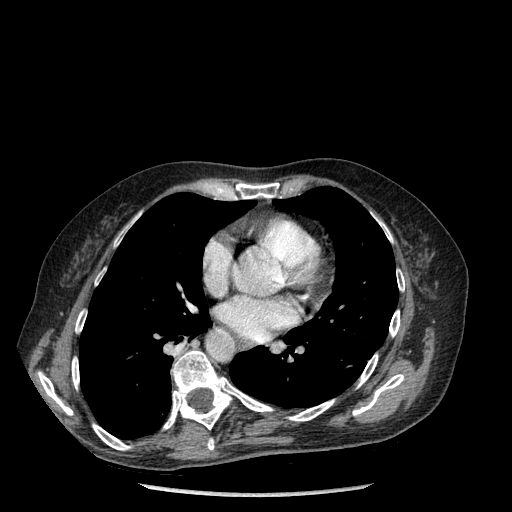

CT slice

2 lung regions are bounded by rect(79, 193, 253, 439); rect(229, 186, 398, 408). 14 bone regions are bounded by rect(114, 212, 141, 246); rect(396, 269, 404, 291); rect(357, 354, 377, 388); rect(75, 309, 86, 333); rect(71, 357, 79, 389); rect(207, 438, 214, 449); rect(389, 310, 400, 337); rect(163, 349, 273, 429); rect(373, 215, 392, 242); rect(352, 374, 404, 416); rect(38, 372, 73, 415); rect(225, 182, 279, 199); rect(92, 424, 130, 450); rect(288, 399, 334, 421).